240x240; Brain
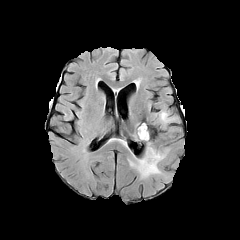
FLAIR magnetic resonance.
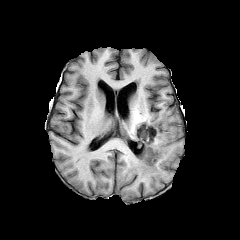
T1-weighted magnetic resonance.
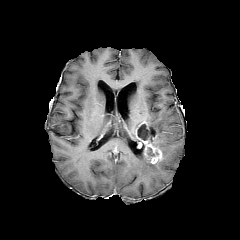
Same slice, post-contrast T1-weighted MR.
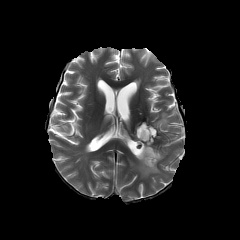
T2-weighted MRI.
The enhancing tumor appears at [142,140,162,163]. 2 edema regions appear at [129,134,167,178], [160,110,175,128]. The non-enhancing tumor core is bounded by [136,123,152,144].